CT; 512x512 px; Image width 403 mm
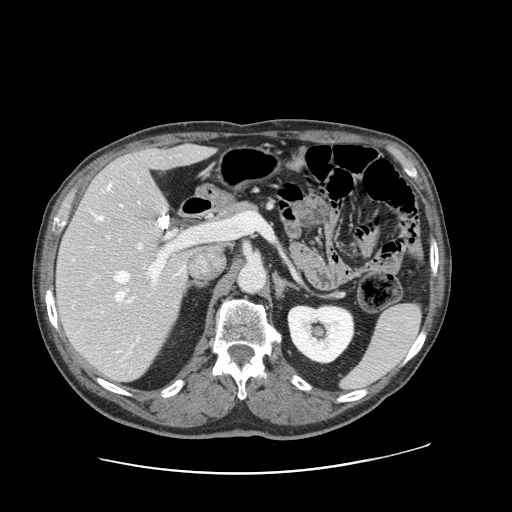
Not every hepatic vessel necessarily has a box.
Segmented structures:
• hepatic vessel: [x1=115, y1=271, x2=128, y2=282], [x1=148, y1=272, x2=149, y2=275], [x1=138, y1=244, x2=141, y2=248], [x1=108, y1=184, x2=110, y2=189], [x1=91, y1=211, x2=102, y2=220], [x1=115, y1=292, x2=123, y2=300], [x1=128, y1=299, x2=131, y2=302]